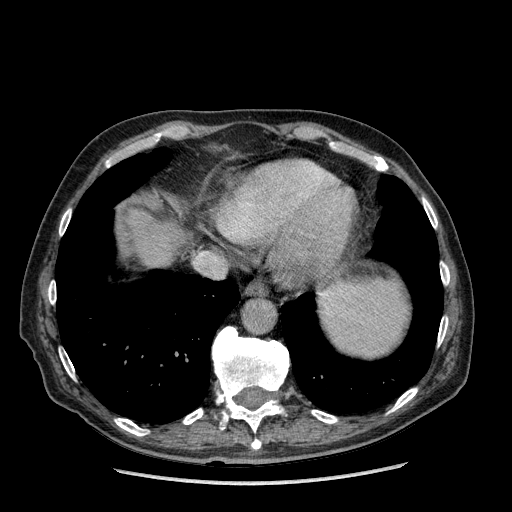
Computed tomography | Liver | Image size 512x512
{"liver": ["128 210 185 266"]}